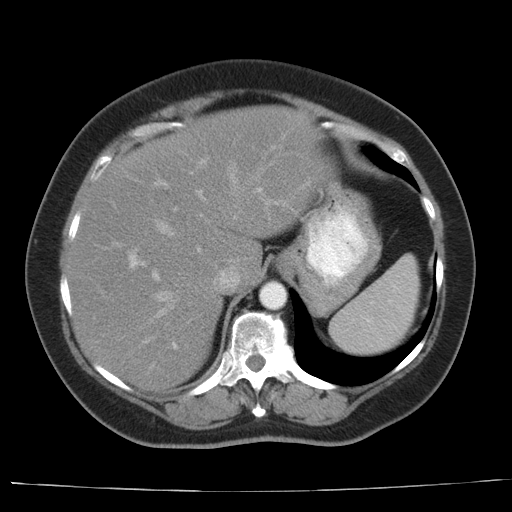

Image size 512x512, CT scan slice, Liver

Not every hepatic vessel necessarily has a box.
- hepatic vessel: box(198, 191, 200, 193); box(152, 272, 158, 278); box(129, 256, 137, 266); box(169, 305, 172, 307); box(158, 292, 164, 300); box(173, 344, 175, 347); box(158, 224, 171, 234); box(140, 263, 143, 264)